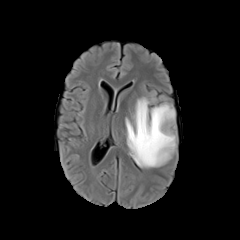
FLAIR MRI.
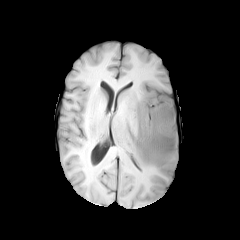
T1-weighted MRI.
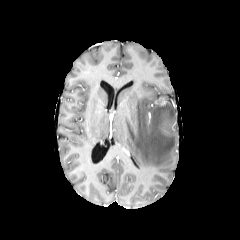
Post-contrast T1-weighted MR image of the same slice.
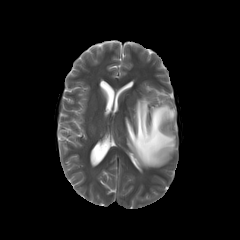
Same slice, T2-weighted MR image.
Brain.
non-enhancing tumor core: left=155, top=97, right=169, bottom=105 | edema: left=123, top=90, right=178, bottom=169